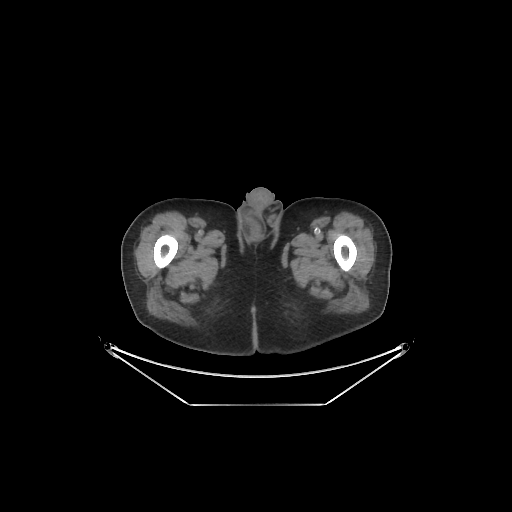 CT slice

Bone — 333,234,356,271; 153,234,177,268.